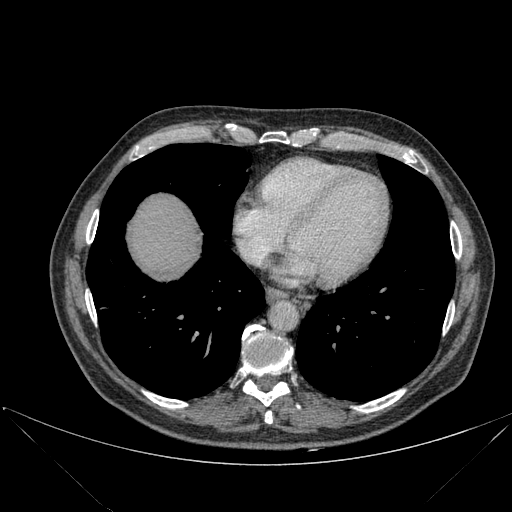
CT. Abdomen.

liver: [126, 194, 202, 272] | lung: [86, 143, 264, 398], [296, 155, 454, 400] | bone: [240, 324, 292, 375], [243, 380, 289, 405], [450, 221, 461, 258], [260, 131, 289, 143], [403, 150, 415, 162], [354, 390, 405, 412], [85, 290, 96, 322], [443, 304, 454, 334], [142, 391, 187, 408], [86, 209, 98, 243], [264, 411, 272, 424]